CT slice | Slice 174/424
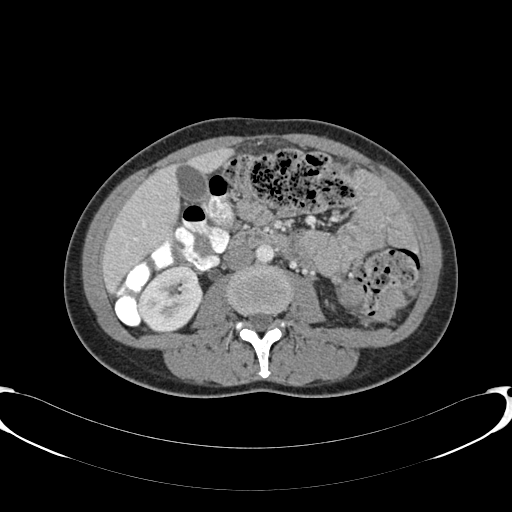
The kidney is at l=136, t=267, r=201, b=330. The liver lies within l=102, t=147, r=233, b=292.